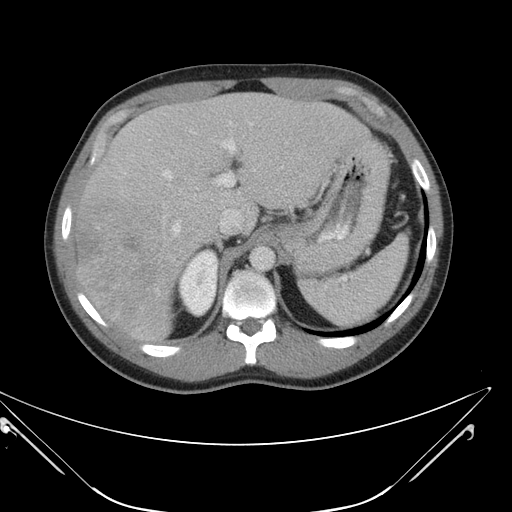 Liver, CT scan slice
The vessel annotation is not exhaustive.
{"hepatic_vessel": ["x1=189, y1=130, x2=195, y2=133", "x1=172, y1=223, x2=180, y2=235", "x1=249, y1=122, x2=252, y2=125", "x1=163, y1=170, x2=171, y2=179", "x1=179, y1=220, x2=180, y2=221", "x1=229, y1=121, x2=231, y2=124", "x1=221, y1=138, x2=235, y2=151", "x1=216, y1=173, x2=234, y2=186", "x1=219, y1=209, x2=242, y2=233"], "liver_tumor": ["x1=75, y1=201, x2=187, y2=331"]}